Head
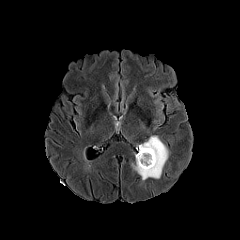
FLAIR MRI.
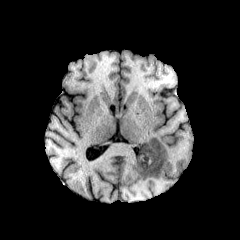
T1-weighted MR image.
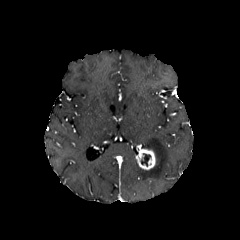
Same slice, post-contrast T1-weighted MR image.
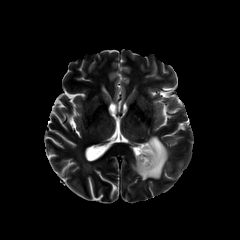
T2-weighted MR.
The enhancing tumor lies within left=136, top=149, right=155, bottom=169. The non-enhancing tumor core appears at left=140, top=153, right=152, bottom=167. The edema is at left=133, top=136, right=168, bottom=180.